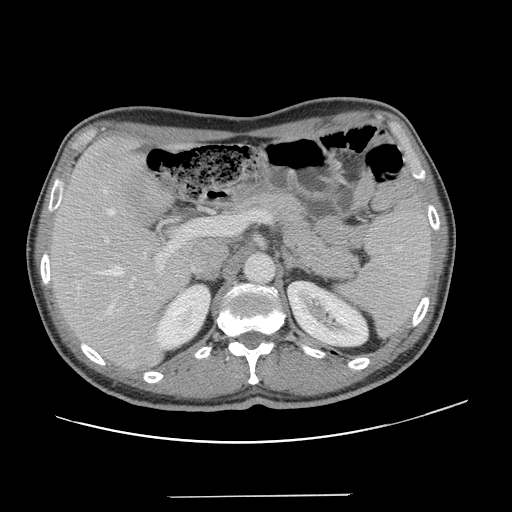

CT slice
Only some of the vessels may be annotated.
* hepatic vessel: x1=143 y1=251 x2=145 y2=258, x1=131 y1=346 x2=133 y2=349, x1=106 y1=238 x2=108 y2=242, x1=133 y1=276 x2=135 y2=279, x1=155 y1=256 x2=157 y2=260, x1=107 y1=209 x2=113 y2=214, x1=104 y1=190 x2=106 y2=192, x1=98 y1=266 x2=122 y2=275, x1=149 y1=287 x2=150 y2=288, x1=105 y1=305 x2=112 y2=313